Abdomen. CT image. 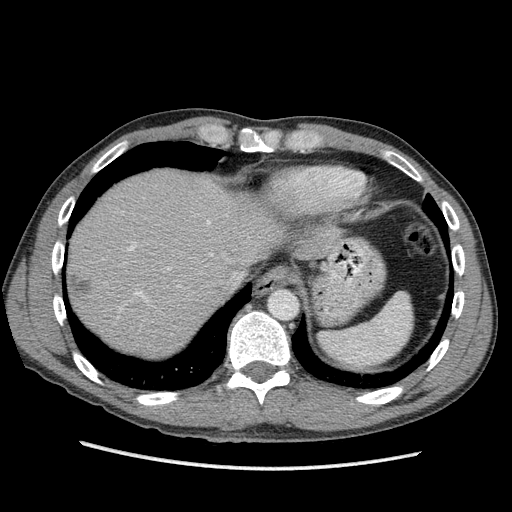

<segmentation>
  <hepatic_lesion>69 273 93 297</hepatic_lesion>
  <liver>67 168 343 358</liver>
</segmentation>